37x48 px; Medial temporal lobe; Slice 10 of 36; MRI slice
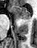
anterior_hippocampus:
  - x1=12, y1=6, x2=28, y2=19